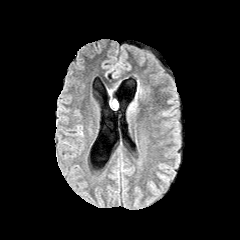
FLAIR MRI.
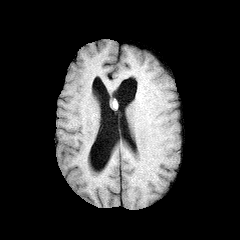
T1-weighted MRI of the same slice.
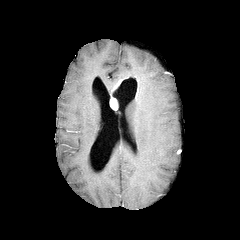
Post-contrast T1-weighted MR of the same slice.
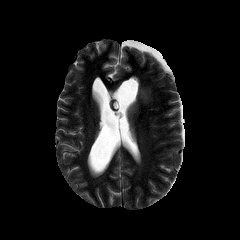
T2-weighted magnetic resonance of the same slice.
Brain | 240x240 px
Edema — region(128, 80, 149, 108).
Enhancing tumor — region(110, 98, 117, 109).